Computed tomography, Image size 512x512, Field of view 439 mm wide, 0.80 mm slice spacing, Lower abdomen

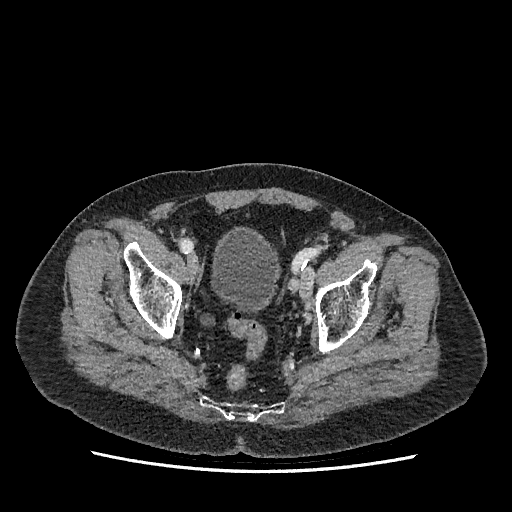
urinary bladder: [x1=211, y1=231, x2=276, y2=312]